FLAIR magnetic resonance.
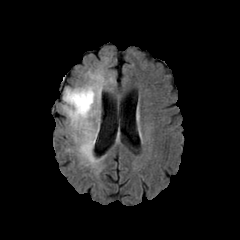
T1-weighted MR image.
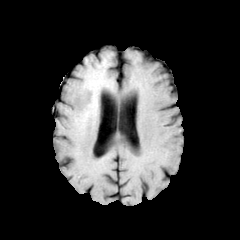
Post-contrast T1-weighted MR image.
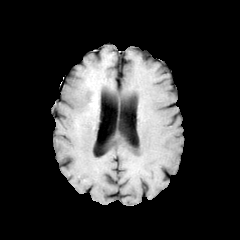
T2-weighted magnetic resonance.
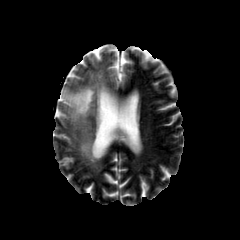
Head
Findings:
- non-enhancing tumor core: box=[74, 81, 102, 125]
- enhancing tumor: box=[91, 96, 98, 114]
- edema: box=[88, 71, 105, 106]; box=[62, 86, 100, 171]